CT; Slice index 16
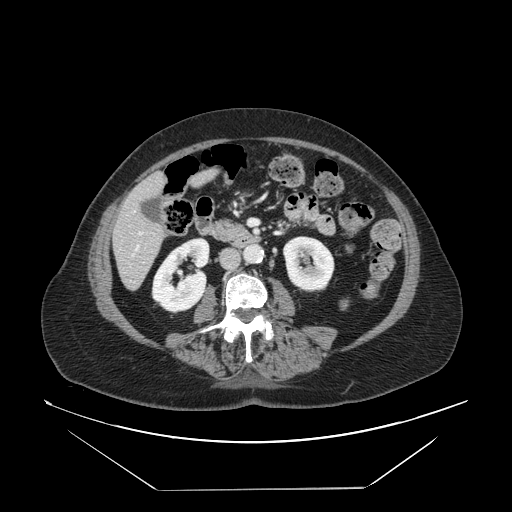
Pancreas: bounding box {"x1": 203, "y1": 220, "x2": 244, "y2": 242}.